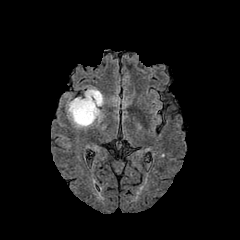
FLAIR MR.
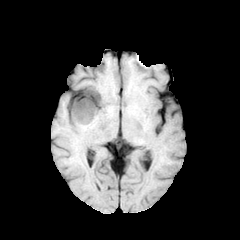
T1-weighted MRI of the same slice.
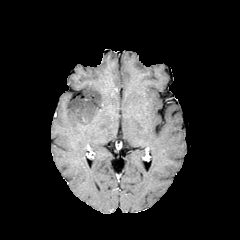
Same slice, post-contrast T1-weighted MR.
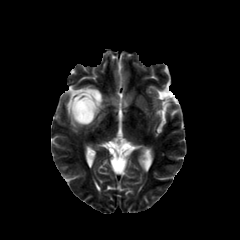
T2-weighted MRI.
Image size 240x240. Head.
edema:
  - 67, 88, 103, 126